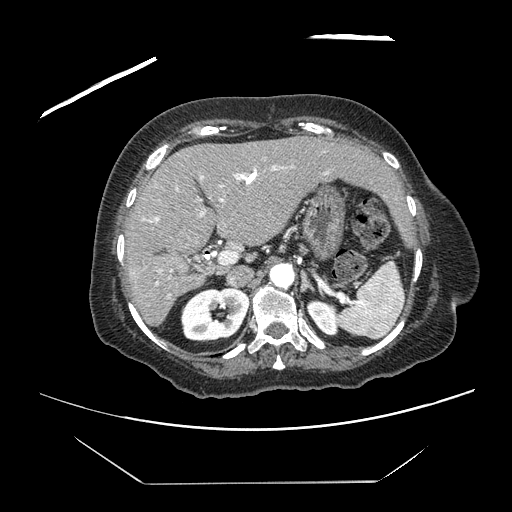

CT scan slice; Liver

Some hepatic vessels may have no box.
3 hepatic vessel regions are located at [235, 174, 247, 178], [153, 217, 158, 221], [219, 251, 237, 264].